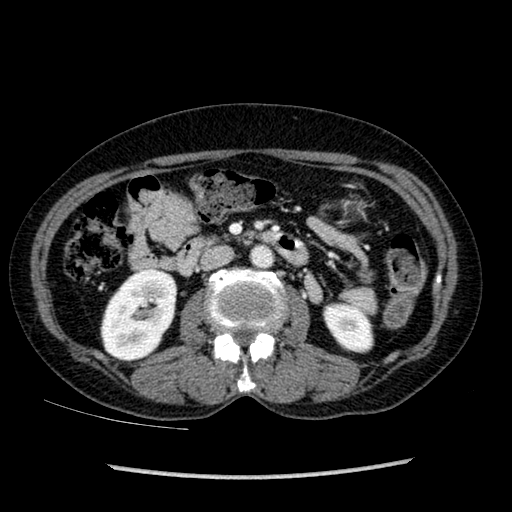

Computed tomography | Abdomen

2 kidney regions appear at 326 306 370 349, 102 269 175 359.